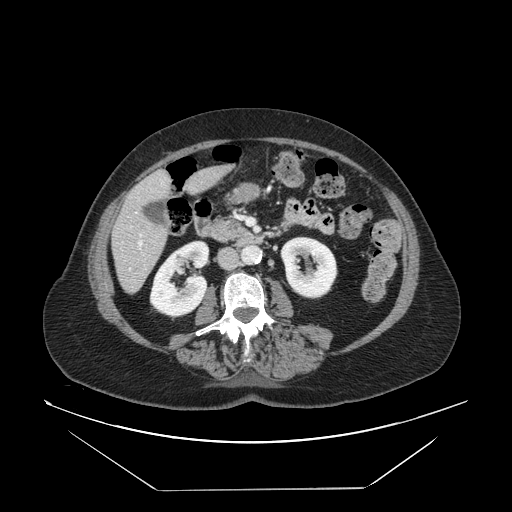 CT; 512x512

The pancreas is bounded by 202, 217, 245, 243.